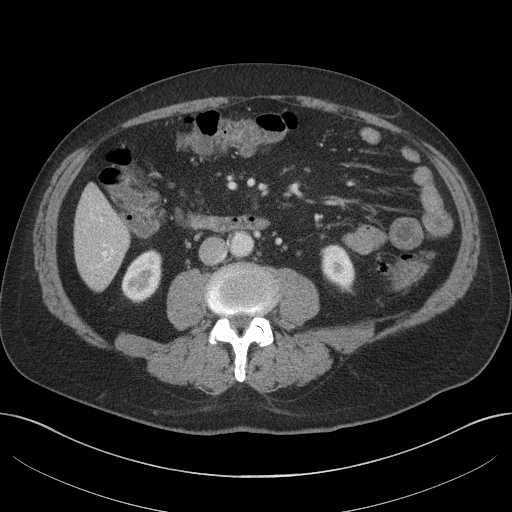

CT slice
liver: 74, 185, 129, 289 | kidney: 323, 246, 353, 286; 123, 252, 159, 299